240x240
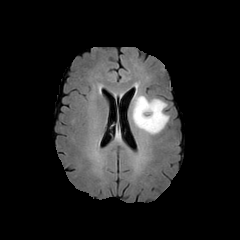
FLAIR MRI.
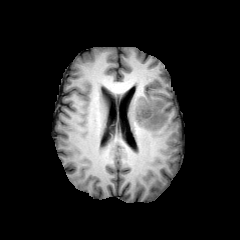
T1-weighted MR image.
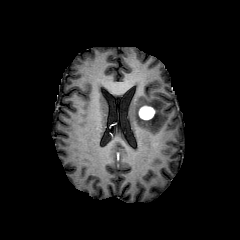
Same slice, post-contrast T1-weighted MR image.
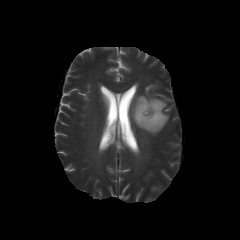
T2-weighted MR image.
Edema: l=132, t=83, r=169, b=135.
Enhancing tumor: l=138, t=104, r=156, b=120.